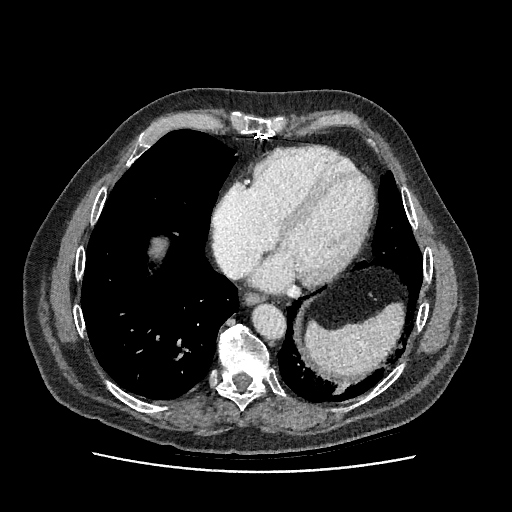
CT image
The liver is at box(152, 239, 165, 254).